FLAIR magnetic resonance.
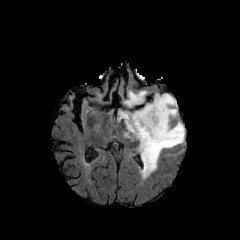
T1-weighted magnetic resonance.
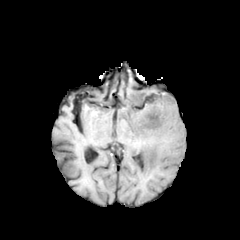
Post-contrast T1-weighted MRI.
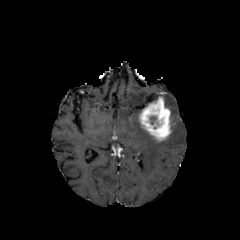
T2-weighted magnetic resonance.
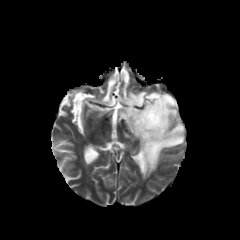
Head, 240x240
Enhancing tumor — box=[138, 95, 172, 141].
Edema — box=[122, 89, 148, 108]; box=[116, 94, 184, 178].